FLAIR MR.
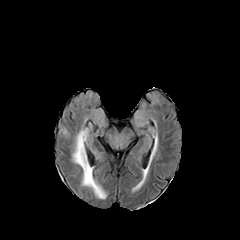
T1-weighted MR.
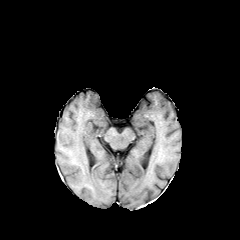
Post-contrast T1-weighted MR image.
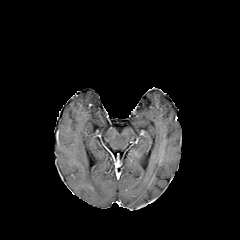
T2-weighted MR.
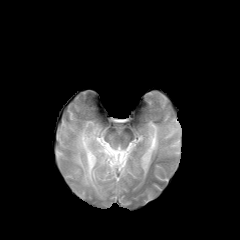
The edema appears at 72:128:106:199.